240x240 px | Head
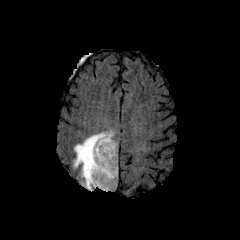
FLAIR MRI.
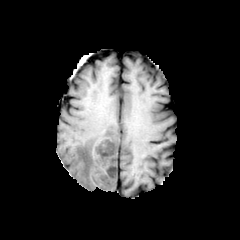
T1-weighted magnetic resonance.
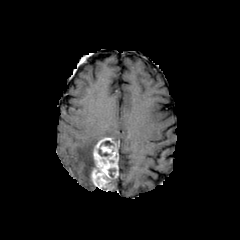
Post-contrast T1-weighted MRI.
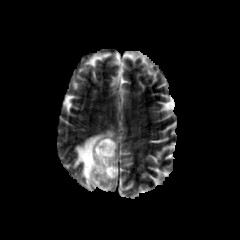
T2-weighted MR of the same slice.
The edema lies within box=[72, 130, 114, 191]. The enhancing tumor appears at box=[90, 136, 118, 191].